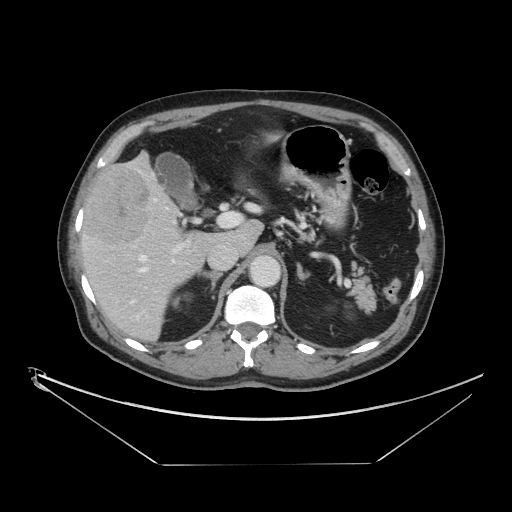
Image size 512x512, CT, Liver
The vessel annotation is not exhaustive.
Hepatic vessel at [136,314,139,318], [154,198,156,201], [138,255,146,260], [131,300,135,302], [174,244,186,251], [140,268,147,271], [172,259,174,262], [166,207,167,208].
Liver tumor at [85,165,149,245].